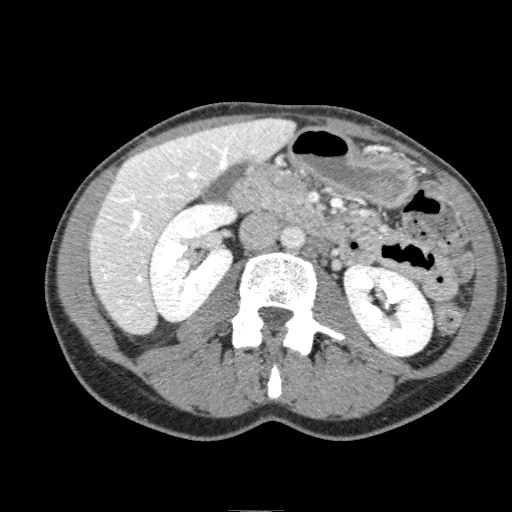
CT scan slice, 512x512 px
Annotated regions:
* liver: [89, 117, 296, 333]
* kidney: [150, 204, 235, 320], [344, 265, 432, 355]